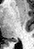

Medial temporal lobe; MR
{
  "posterior_hippocampus": [
    "bbox(10, 40, 17, 42)"
  ]
}